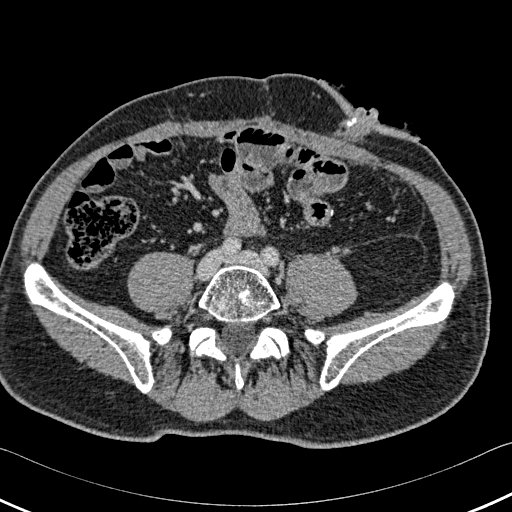
CT slice.

{"bone": ["[144, 327, 171, 345]", "[189, 328, 225, 360]", "[25, 264, 153, 392]", "[235, 364, 243, 388]", "[305, 283, 453, 389]", "[250, 328, 288, 358]", "[199, 266, 279, 321]"]}